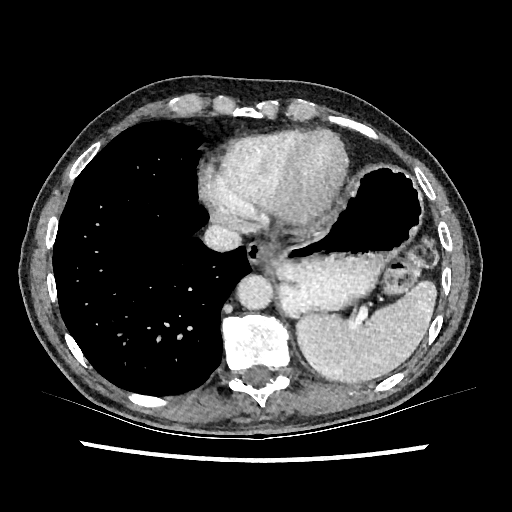
CT image.

The liver is bounded by rect(287, 236, 305, 242).